CT slice, Abdomen

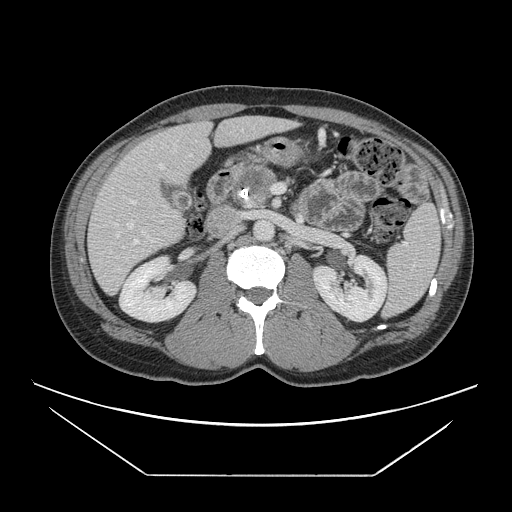 - pancreatic tumor: 240,168,265,191
- pancreas: 232,166,275,206